512x512, Computed tomography
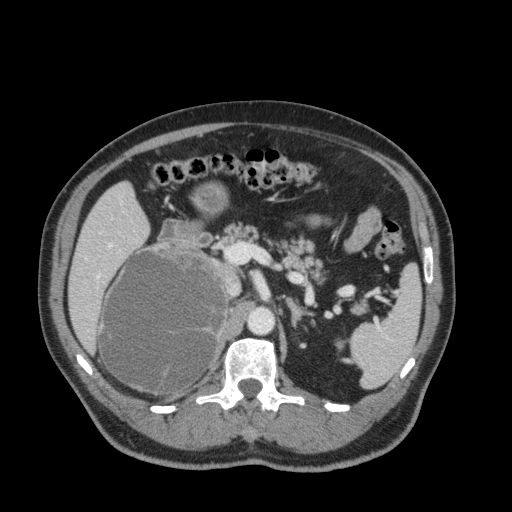
liver: 69 183 148 352